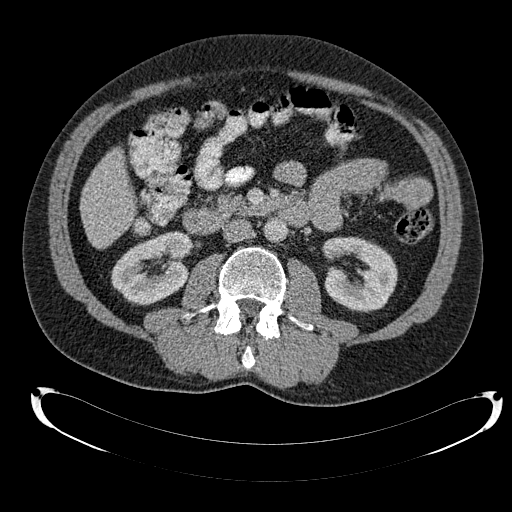

CT. Image size 512x512.

The liver is bounded by 82:149:135:248. 2 kidney regions are bounded by 112:232:189:304, 324:238:396:310.